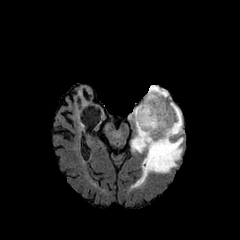
FLAIR MRI.
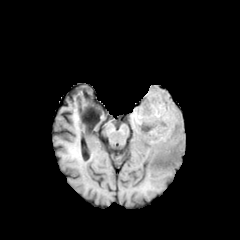
T1-weighted MR.
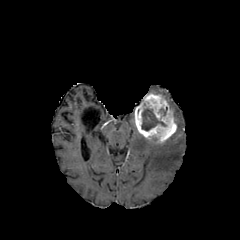
Post-contrast T1-weighted MR image.
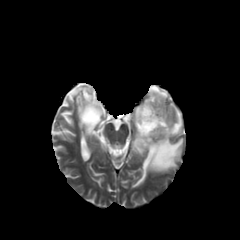
T2-weighted MR image.
The edema is at box(131, 85, 184, 188). The enhancing tumor lies within box(134, 92, 176, 143). 2 non-enhancing tumor core regions appear at box(141, 109, 165, 130); box(158, 107, 168, 115).